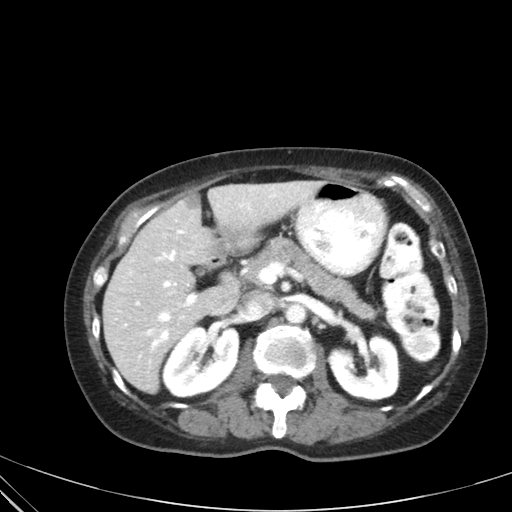

Computed tomography
pancreas:
  - left=241, top=237, right=376, bottom=321